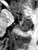
MR; Image size 38x50
<segmentation>
  <posterior_hippocampus>16, 20, 31, 32</posterior_hippocampus>
  <anterior_hippocampus>12, 11, 18, 16; 21, 14, 30, 19</anterior_hippocampus>
</segmentation>